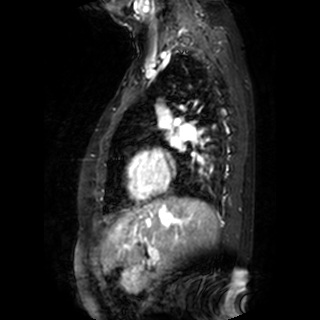

Cardiac | MRI
The left atrium is at 171 139 179 147.